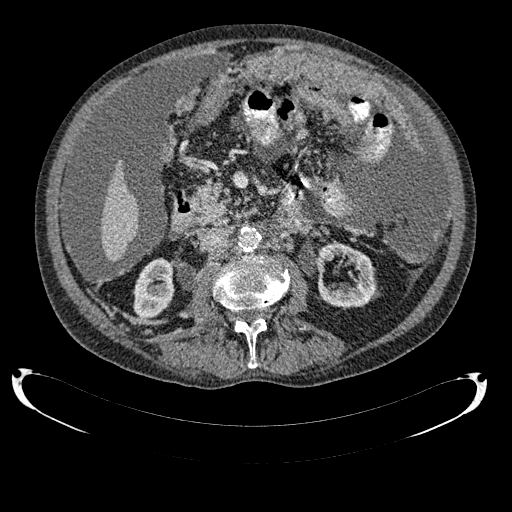 CT slice
{
  "liver": [
    "bbox(101, 160, 138, 262)"
  ],
  "kidney": [
    "bbox(134, 258, 173, 320)",
    "bbox(315, 243, 375, 307)"
  ]
}